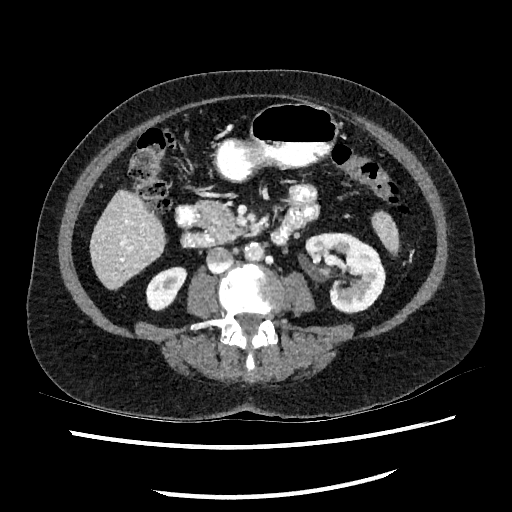 Abdomen | CT image

Annotated regions:
- kidney: bbox(147, 268, 185, 309); bbox(306, 234, 384, 311)
- liver: bbox(90, 190, 164, 288)